FLAIR MR image.
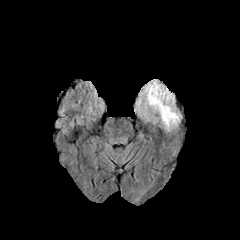
T1-weighted magnetic resonance.
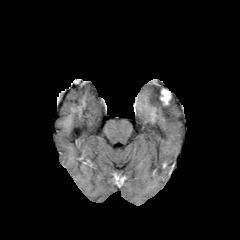
Post-contrast T1-weighted MR.
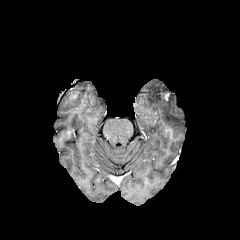
T2-weighted MR image.
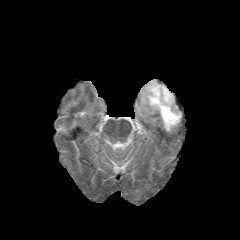
Head
{"edema": ["box=[136, 80, 181, 131]"]}